Abdomen | Field of view 336x336 mm | CT slice
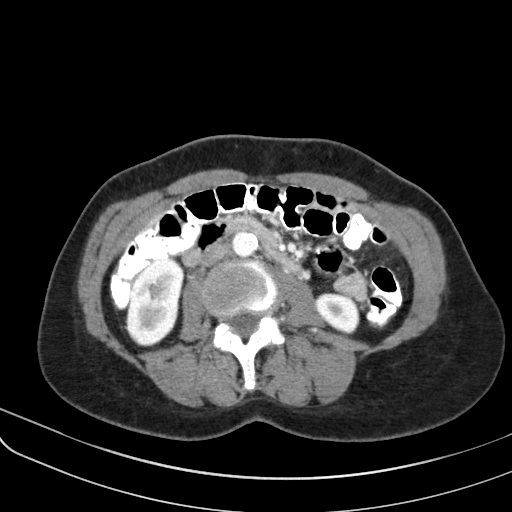
Pancreas — 249 218 260 232, 236 215 246 227.